FLAIR MR image.
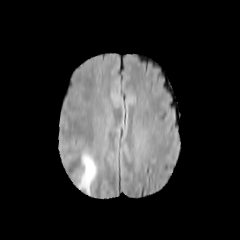
T1-weighted MR image.
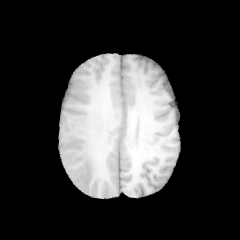
Post-contrast T1-weighted MR image.
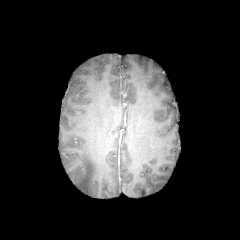
T2-weighted MR.
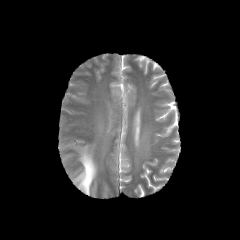
Head
edema: bbox=[74, 151, 97, 193]